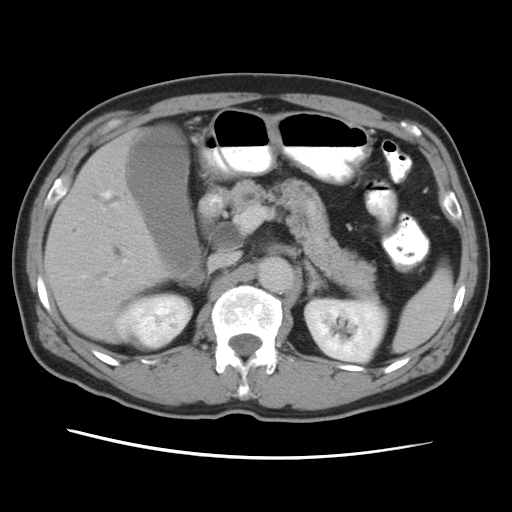

512x512 px | CT image
pancreas: <bbox>224, 178, 376, 296</bbox>